512x512 px | Field of view 381 mm wide, 1.50 mm slice spacing | Abdomen | CT slice | Slice index 181

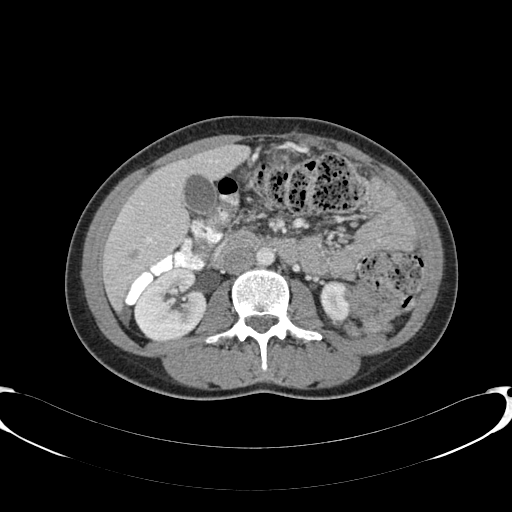
Segmented structures:
• kidney: [321,283,348,321], [135,269,205,339]
• liver: [103,144,248,309]